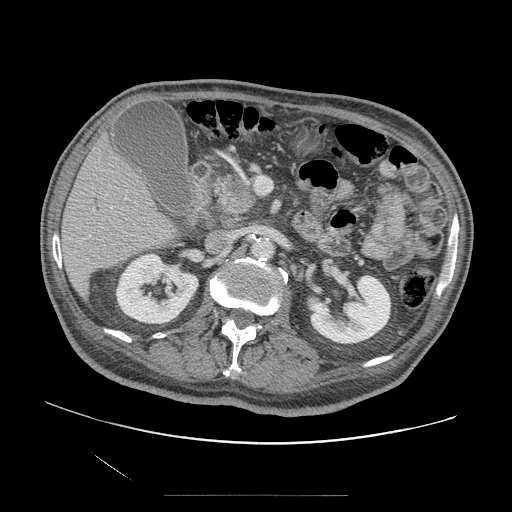
Image size 512x512; CT image
Pancreas: bounding box {"x1": 215, "y1": 175, "x2": 256, "y2": 219}.
Pancreatic tumor: bounding box {"x1": 227, "y1": 182, "x2": 250, "y2": 197}.